Field of view 240x240 mm. Head.
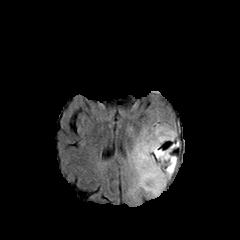
FLAIR MR image.
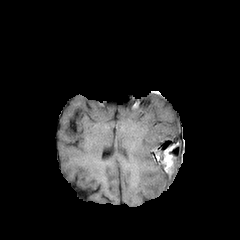
T1-weighted MRI.
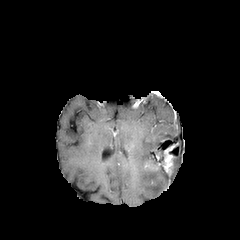
Same slice, post-contrast T1-weighted MR image.
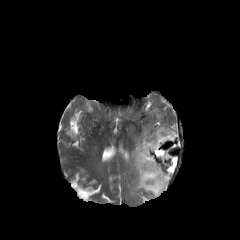
T2-weighted MR image.
The enhancing tumor is located at (163,144,175,173). The edema appears at (126,114,179,199).